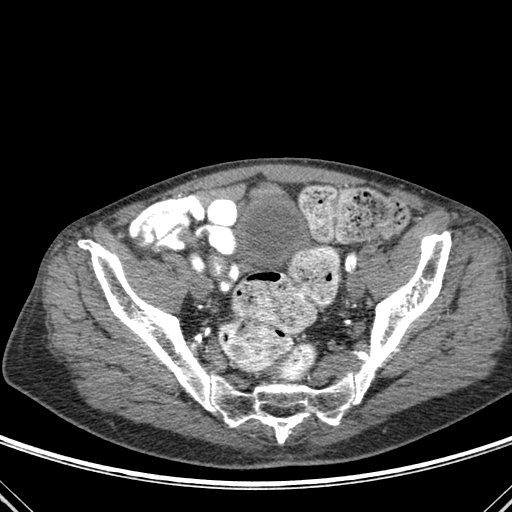

CT scan slice
bone:
  - <box>78,231,451,443</box>
  - <box>345,257,355,268</box>